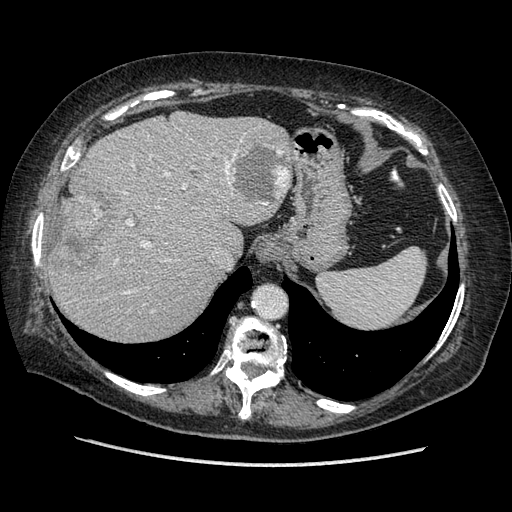

Abdomen. Image size 512x512. CT image. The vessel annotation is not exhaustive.
Findings:
• hepatic vessel: bbox(226, 164, 231, 181); bbox(165, 173, 168, 175); bbox(127, 290, 131, 292); bbox(183, 184, 186, 188); bbox(128, 220, 132, 225); bbox(143, 241, 148, 246)
• liver tumor: bbox(59, 186, 118, 269)